FLAIR MRI.
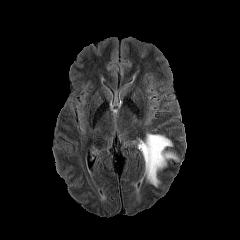
T1-weighted magnetic resonance.
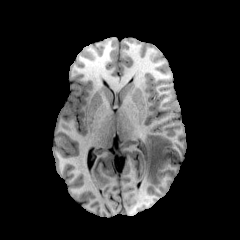
Post-contrast T1-weighted MRI.
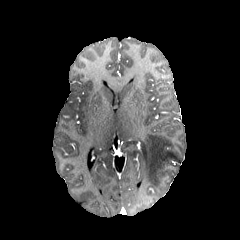
T2-weighted MRI.
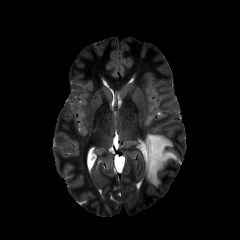
Head
Annotated regions:
- edema: 138, 134, 178, 187